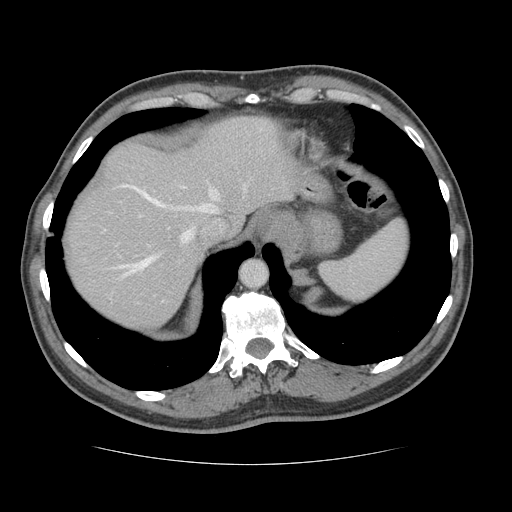

CT slice | Liver
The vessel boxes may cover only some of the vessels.
Hepatic vessel = rect(184, 204, 217, 212); rect(244, 185, 245, 190); rect(117, 184, 163, 206); rect(114, 256, 155, 272); rect(123, 274, 125, 275); rect(181, 226, 194, 241); rect(209, 188, 218, 199); rect(139, 215, 141, 216).